Field of view 240x240 mm
FLAIR magnetic resonance.
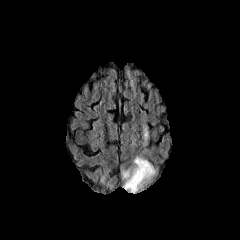
T1-weighted MR.
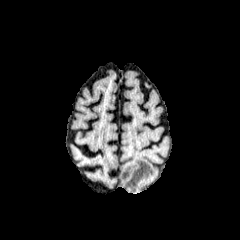
Post-contrast T1-weighted MRI.
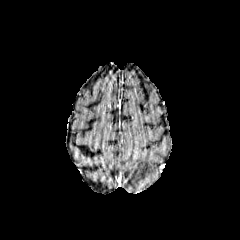
T2-weighted magnetic resonance.
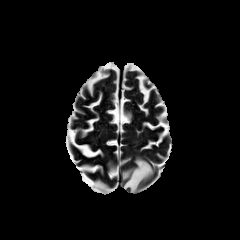
<segmentation>
  <edema>[120, 156, 155, 193]</edema>
</segmentation>